CT slice; 512x512 px; Liver

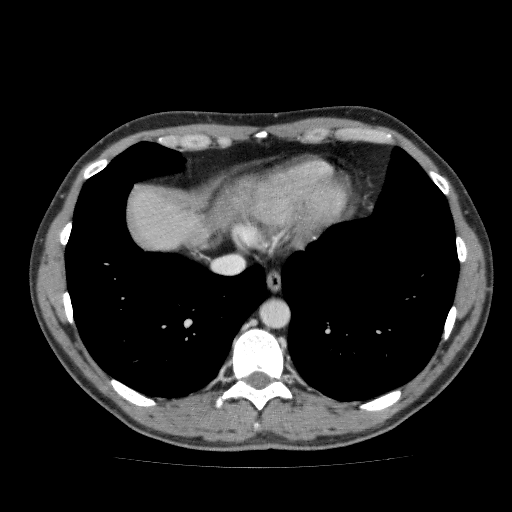
{"liver": ["(126, 186, 210, 249)"]}